CT. Slice 29 of 45. Abdomen.

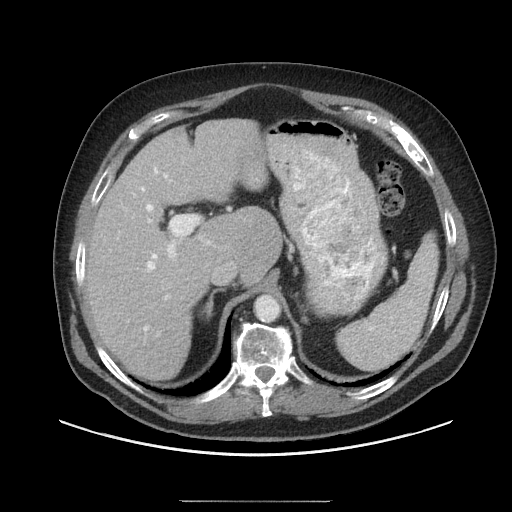
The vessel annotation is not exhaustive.
Hepatic vessel: bounding box x1=170 y1=179 x2=171 y2=180, x1=142 y1=187 x2=144 y2=190, x1=165 y1=295 x2=169 y2=298, x1=147 y1=254 x2=156 y2=270, x1=146 y1=205 x2=152 y2=210, x1=170 y1=214 x2=197 y2=235, x1=199 y1=236 x2=202 y2=239, x1=148 y1=219 x2=151 y2=222, x1=154 y1=168 x2=157 y2=173, x1=164 y1=174 x2=167 y2=177, x1=167 y1=242 x2=176 y2=257, x1=144 y1=326 x2=147 y2=330, x1=204 y1=241 x2=207 y2=243.